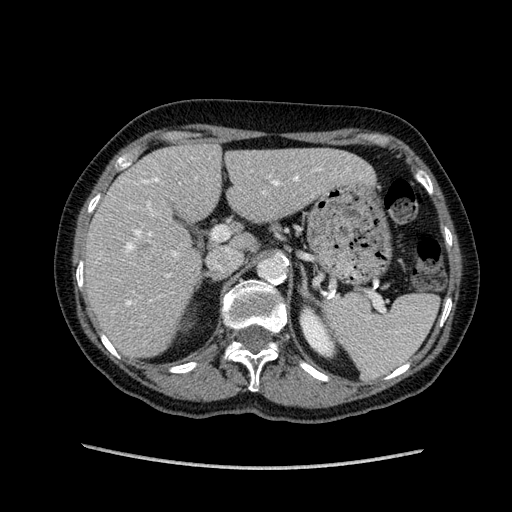 Liver. CT scan slice.

liver:
  - {"x1": 86, "y1": 145, "x2": 369, "y2": 353}
focal_liver_lesion:
  - {"x1": 140, "y1": 245, "x2": 151, "y2": 252}
kidney:
  - {"x1": 302, "y1": 311, "x2": 331, "y2": 353}